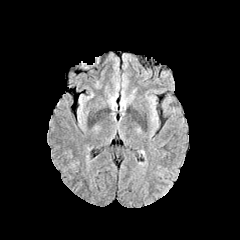
FLAIR MRI.
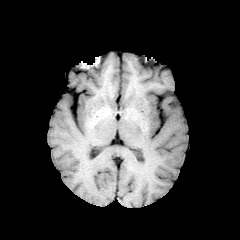
T1-weighted magnetic resonance.
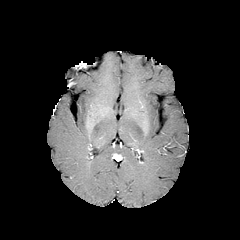
Post-contrast T1-weighted MR image.
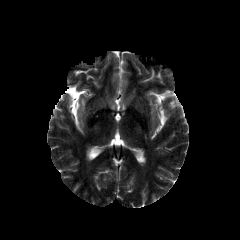
Same slice, T2-weighted magnetic resonance.
Brain.
edema:
  - (149,97,157,122)